CT, Abdomen, Field of view 369 mm wide, 0.80 mm slice spacing

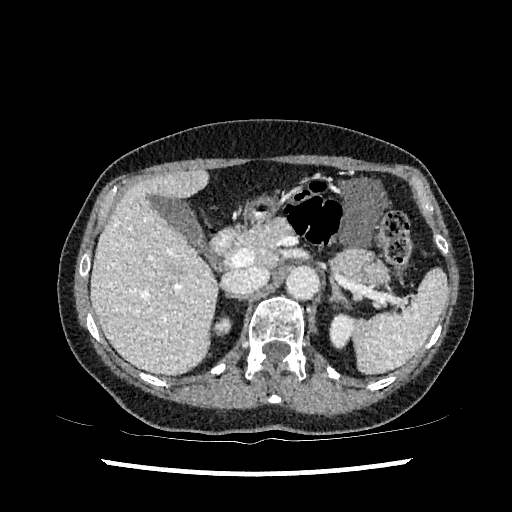
Kidney: (331, 315, 354, 346).
Liver lesion: (171, 266, 186, 276).
Liver: (92, 170, 217, 374).